Head, Slice 97 of 155
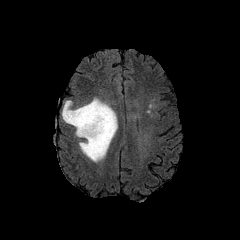
FLAIR MRI.
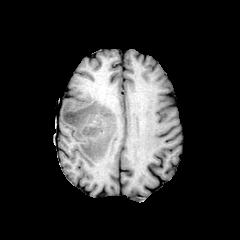
T1-weighted MR.
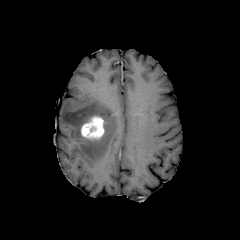
Same slice, post-contrast T1-weighted MRI.
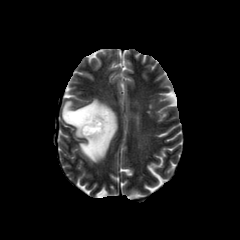
Same slice, T2-weighted MRI.
The non-enhancing tumor core lies within box=[82, 113, 103, 123]. The enhancing tumor lies within box=[81, 116, 105, 140]. The edema is located at box=[60, 98, 117, 162].